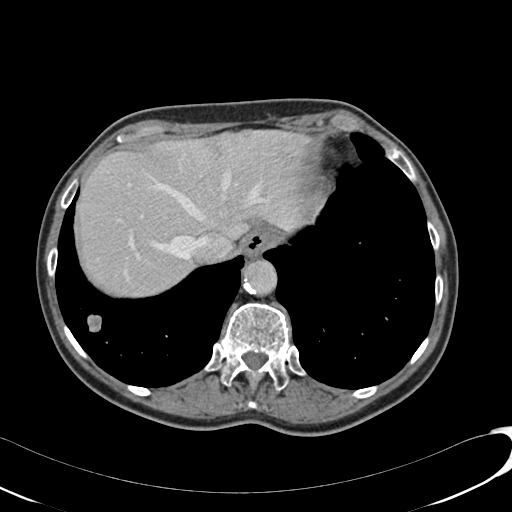

Liver, Computed tomography
2 hepatic lesion regions are bounded by l=229, t=133, r=238, b=144; l=205, t=140, r=223, b=154. The liver is bounded by l=79, t=131, r=312, b=295.